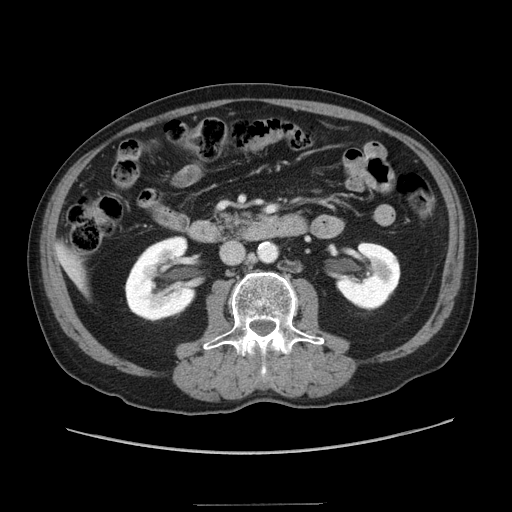

CT
Pancreas = [x1=216, y1=213, x2=252, y2=237].